Slice 52/155; Image size 240x240; Brain
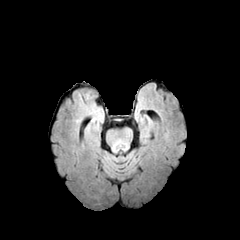
FLAIR MR image.
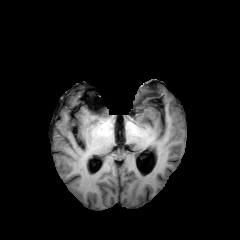
T1-weighted MR of the same slice.
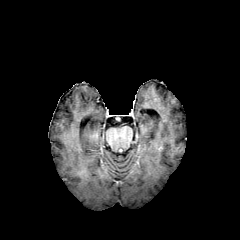
Post-contrast T1-weighted MR.
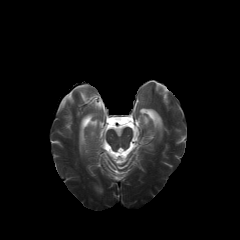
T2-weighted MR image.
• edema: (142,126,149,141), (140,115,157,126)
• non-enhancing tumor core: (125,129,130,143)